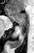
Medial temporal lobe | MRI
anterior_hippocampus:
  - [8, 10, 27, 21]
posterior_hippocampus:
  - [9, 21, 27, 48]